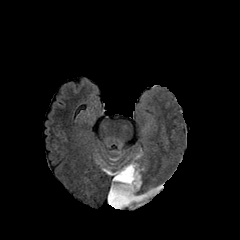
FLAIR MR.
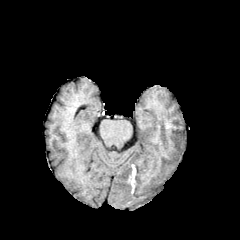
T1-weighted MRI.
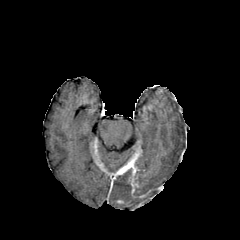
Post-contrast T1-weighted MR image.
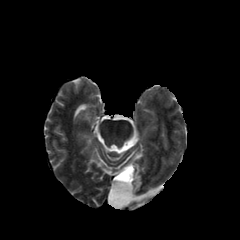
T2-weighted MR image.
Head
Annotated regions:
• non-enhancing tumor core: 116 160 139 192, 116 156 131 171
• edema: 108 164 158 208
• enhancing tumor: 112 153 140 179